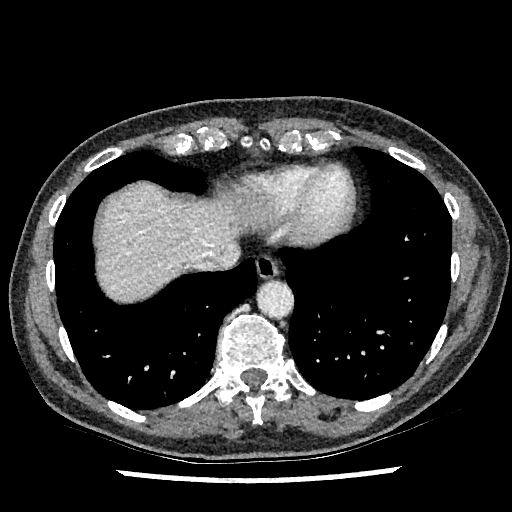 512x512 | CT slice | Abdomen
The liver appears at <box>94,183,241,302</box>.